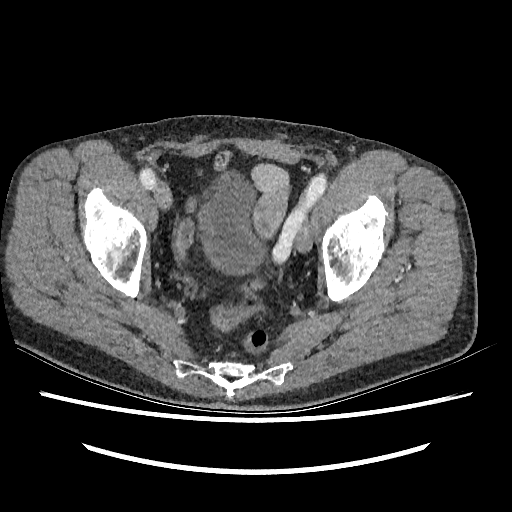 CT image
Urinary bladder: bounding box l=200, t=177, r=266, b=274.